MR image. Hippocampus. 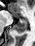

Annotated regions:
* anterior hippocampus: (20,18,27,20), (11,14,17,16)
* posterior hippocampus: (13,21,27,33)